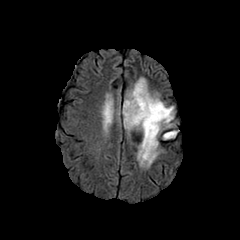
FLAIR magnetic resonance.
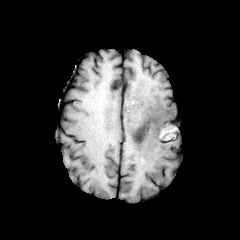
T1-weighted MR.
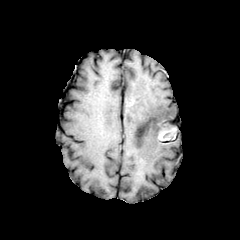
Same slice, post-contrast T1-weighted magnetic resonance.
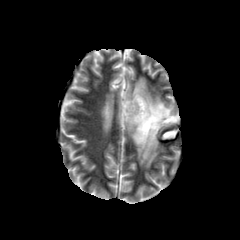
T2-weighted MRI of the same slice.
Head
- edema: rect(118, 77, 177, 167); rect(103, 98, 113, 127)
- non-enhancing tumor core: rect(162, 130, 176, 138); rect(138, 100, 174, 137); rect(124, 96, 137, 114)